FLAIR magnetic resonance.
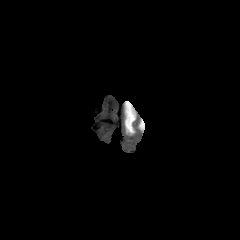
T1-weighted MR image.
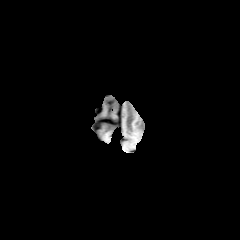
Post-contrast T1-weighted MRI.
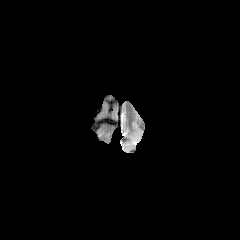
T2-weighted MR.
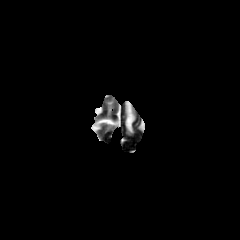
Image size 240x240
{"edema": ["(124, 101, 144, 136)"]}